CT; Slice 23 of 53
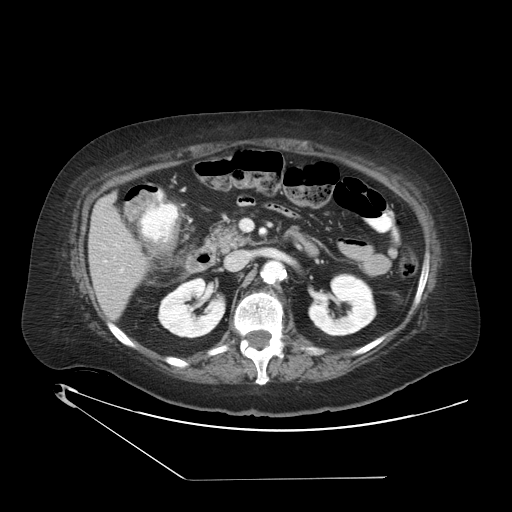
2 colon tumor regions are located at x1=144 y1=218 x2=181 y2=256, x1=125 y1=191 x2=158 y2=221.